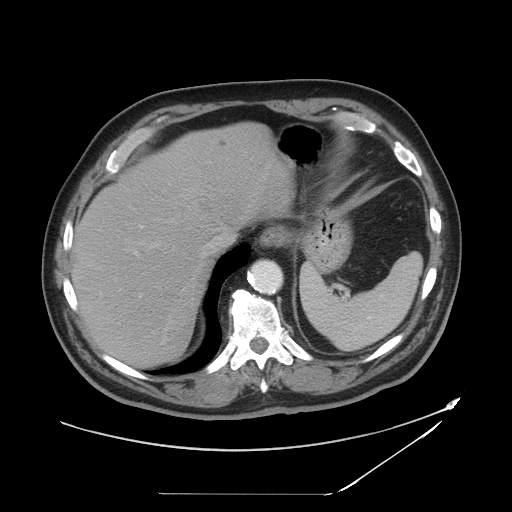
CT slice

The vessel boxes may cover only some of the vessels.
• hepatic vessel (most prominent 15 of 16): 201,252,207,256; 220,227,224,228; 208,161,210,162; 212,229,216,232; 204,243,209,246; 131,248,138,255; 150,242,161,247; 169,316,172,322; 100,293,102,295; 139,293,142,296; 124,249,129,250; 134,240,143,243; 115,278,117,280; 138,225,142,227; 152,331,154,335